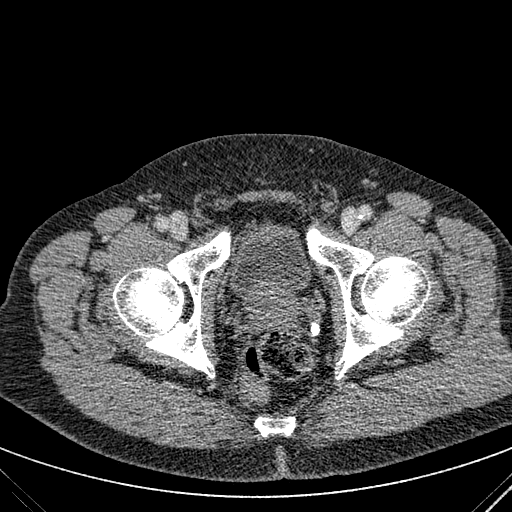

Pelvis. CT scan slice.

The urinary bladder is located at 223,218,316,306.